CT slice; Abdomen; Slice 407/654

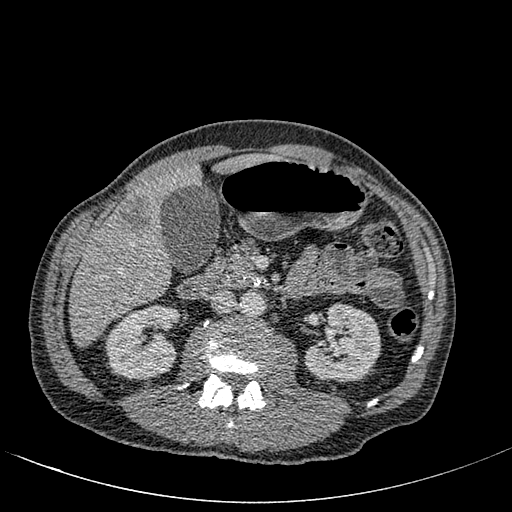 focal_liver_lesion:
  - (left=115, top=196, right=152, bottom=237)
liver:
  - (left=70, top=163, right=200, bottom=346)
  - (left=215, top=154, right=277, bottom=172)
kidney:
  - (left=305, top=304, right=380, bottom=381)
  - (left=106, top=305, right=179, bottom=378)